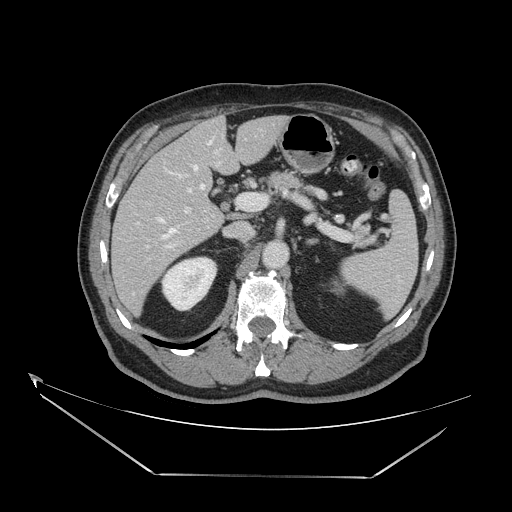
CT image.
Pancreas: [x1=356, y1=233, x2=368, y2=245], [x1=271, y1=172, x2=301, y2=187].